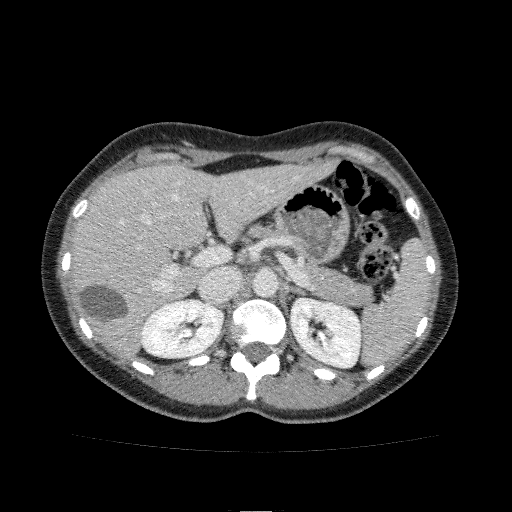

Computed tomography; Liver
- kidney: <box>291,298,360,367</box>, <box>141,300,222,357</box>
- liver: <box>71,162,333,357</box>